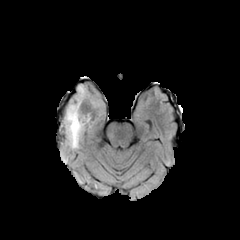
FLAIR MRI.
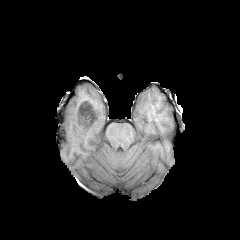
T1-weighted MRI of the same slice.
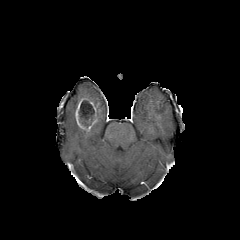
Post-contrast T1-weighted MRI.
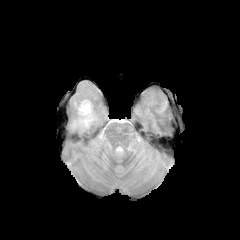
T2-weighted magnetic resonance of the same slice.
Head
Segmented structures:
• enhancing tumor: 76:104:82:127
• edema: 65:86:91:149
• non-enhancing tumor core: 78:102:97:128